FLAIR MR image.
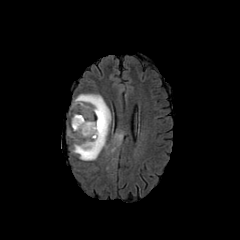
T1-weighted magnetic resonance.
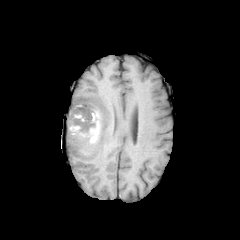
Post-contrast T1-weighted magnetic resonance.
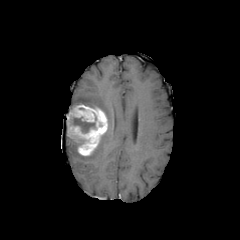
T2-weighted MR.
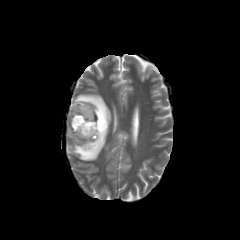
Brain
Findings:
* enhancing tumor: bbox=[67, 104, 108, 156]
* non-enhancing tumor core: bbox=[71, 116, 95, 132]
* edema: bbox=[71, 93, 111, 160]